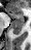 Image size 31x50. MRI.
The posterior hippocampus lies within bbox(11, 19, 23, 34). The anterior hippocampus lies within bbox(8, 11, 23, 18).